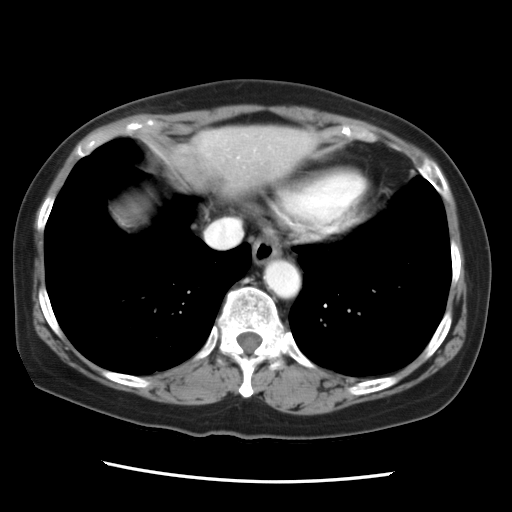
CT scan slice; Liver
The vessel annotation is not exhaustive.
* hepatic vessel: (left=206, top=219, right=240, bottom=247)